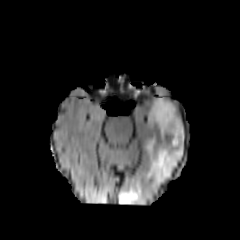
FLAIR MR.
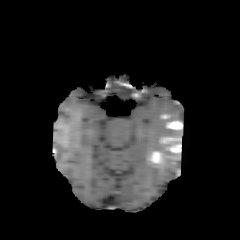
T1-weighted MR image of the same slice.
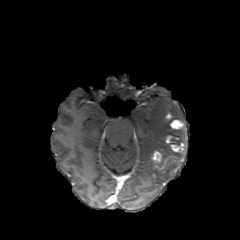
Post-contrast T1-weighted MRI.
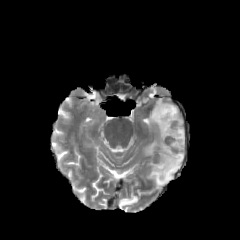
Same slice, T2-weighted MR image.
240x240 px
2 edema regions appear at box=[142, 90, 185, 185]; box=[119, 197, 138, 203]. 2 non-enhancing tumor core regions appear at box=[168, 135, 185, 146]; box=[159, 156, 178, 164]. 3 enhancing tumor regions are bounded by box=[170, 119, 183, 129]; box=[166, 136, 185, 152]; box=[152, 151, 161, 163].